Slice 60 of 155. 240x240 px.
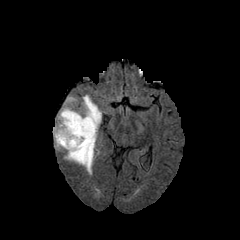
FLAIR magnetic resonance.
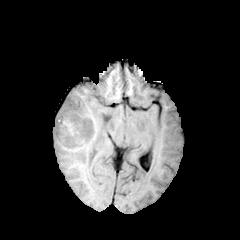
T1-weighted MR.
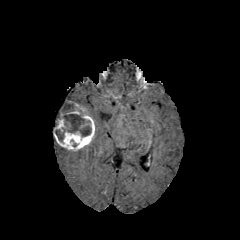
Post-contrast T1-weighted magnetic resonance.
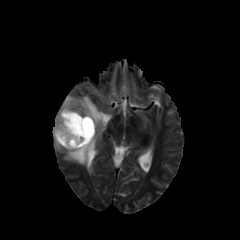
Same slice, T2-weighted magnetic resonance.
enhancing tumor: bbox(53, 100, 94, 151) | non-enhancing tumor core: bbox(55, 103, 91, 143) | edema: bbox(55, 102, 66, 121); bbox(54, 94, 103, 175)